Image width 472 mm. Abdomen. CT slice.
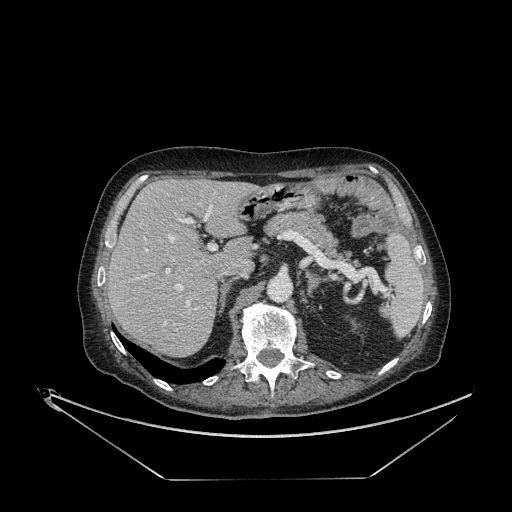 Liver — bbox=[108, 179, 258, 357].